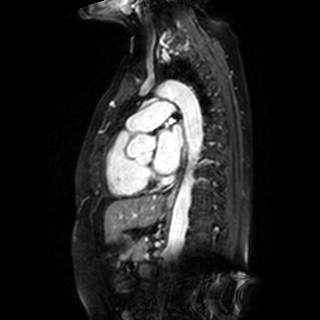 MR image. Left atrium at (153,124,182,173).